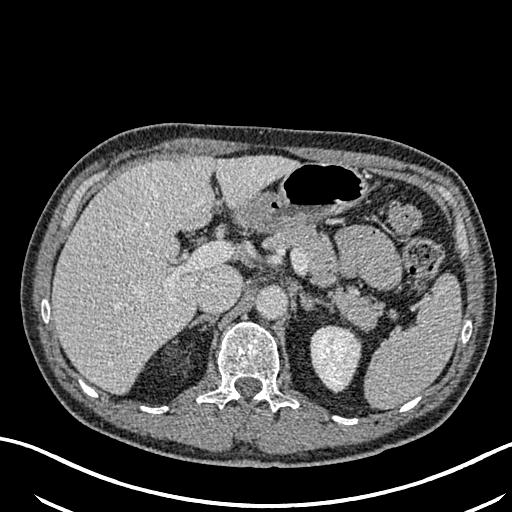 CT. 512x512 px. Abdomen.
Liver at [52,155,298,392].
Kidney at [311,327,359,390].